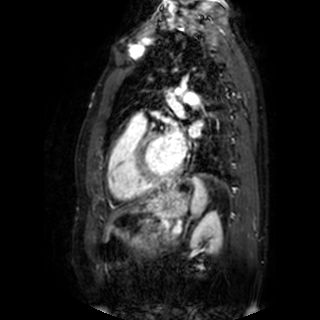 Heart, MR image
* left atrium: bbox(166, 125, 186, 162); bbox(188, 125, 200, 137)